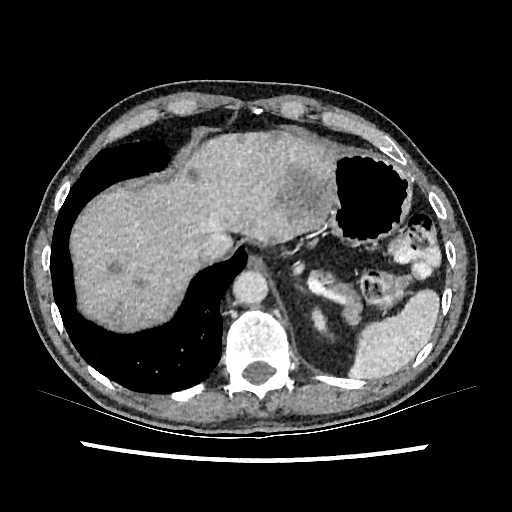
Computed tomography. liver_lesion:
  - bbox=[266, 234, 279, 241]
  - bbox=[319, 149, 331, 161]
  - bbox=[103, 303, 127, 328]
  - bbox=[234, 134, 247, 146]
  - bbox=[133, 276, 146, 288]
  - bbox=[165, 291, 182, 315]
  - bbox=[264, 132, 281, 145]
  - bbox=[186, 167, 201, 182]
  - bbox=[270, 162, 333, 228]
  - bbox=[105, 260, 126, 277]
liver:
  - bbox=[75, 132, 334, 328]
kidney:
  - bbox=[315, 314, 323, 328]